Slice 129 of 192; CT image
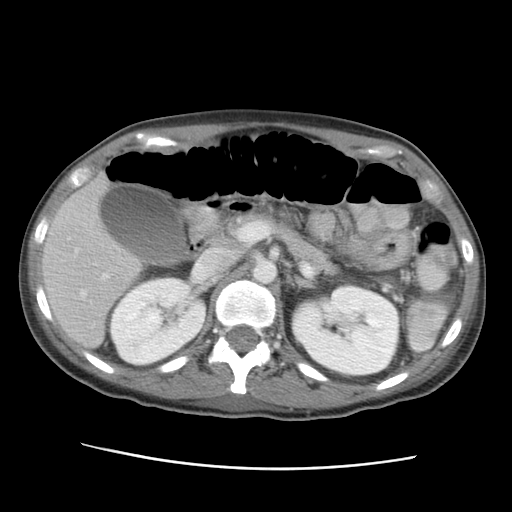 <segmentation>
  <kidney>[x1=292, y1=286, x2=398, y2=374], [x1=111, y1=279, x2=204, y2=364]</kidney>
  <liver>[x1=42, y1=173, x2=141, y2=346]</liver>
</segmentation>